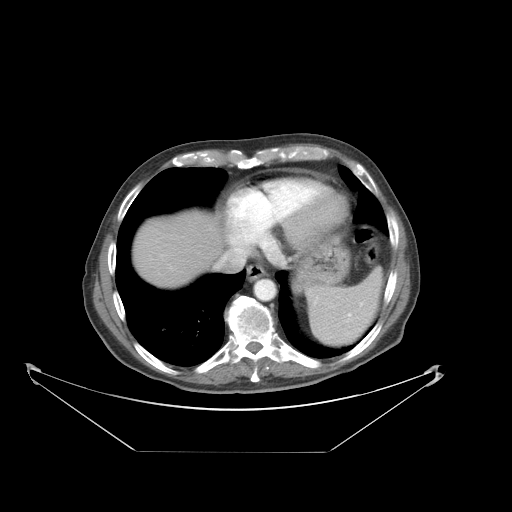

512x512 px | Abdomen | CT slice
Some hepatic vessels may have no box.
Annotated regions:
- hepatic vessel: [x1=215, y1=243, x2=247, y2=267]